FLAIR MR.
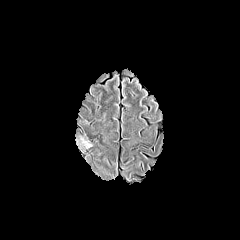
T1-weighted MRI.
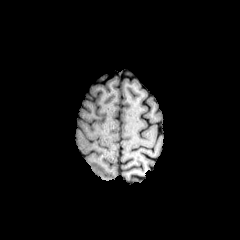
Post-contrast T1-weighted MRI.
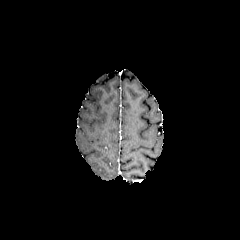
T2-weighted MR.
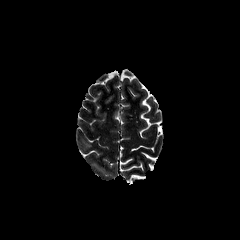
Image size 240x240
Annotated regions:
- edema: 80 136 92 148